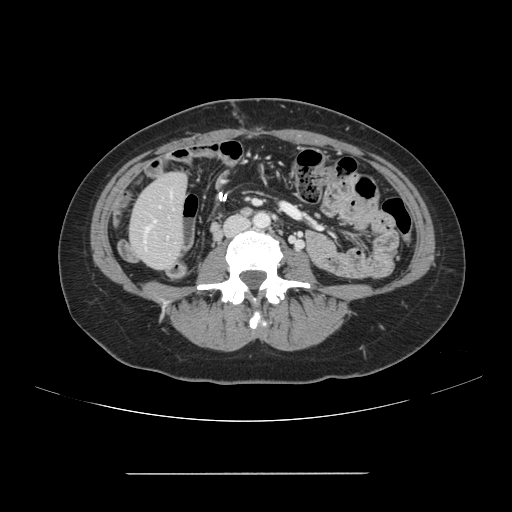 512x512, CT slice

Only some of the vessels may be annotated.
2 hepatic vessel regions appear at rect(146, 227, 149, 232); rect(153, 220, 155, 222).